FLAIR MR image.
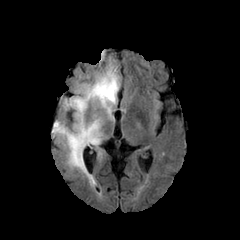
T1-weighted magnetic resonance.
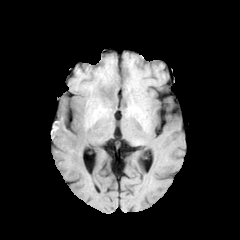
Post-contrast T1-weighted MR image.
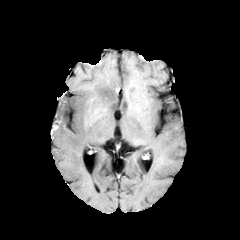
T2-weighted MR image.
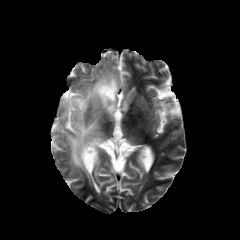
Brain.
Edema at bbox=[52, 60, 120, 185].